CT scan slice
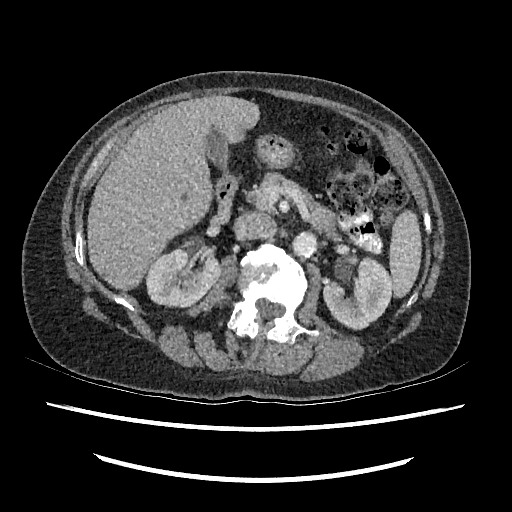

The liver is bounded by 88 96 258 289. 2 kidney regions are located at 147 249 220 306, 323 258 391 328.